Field of view 492x492 mm, CT slice, Slice 47/102, 512x512 px
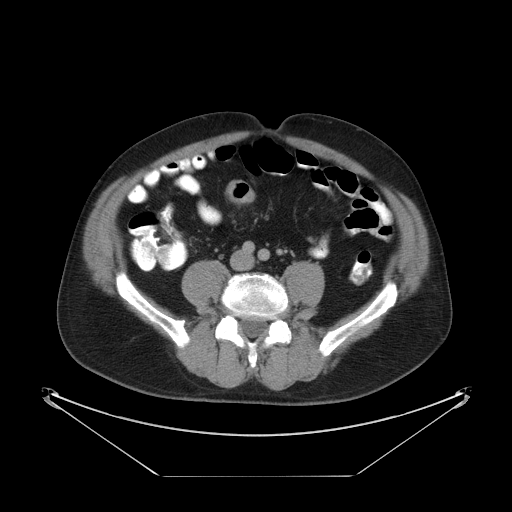
The colon tumor is bounded by 226,180,254,204.